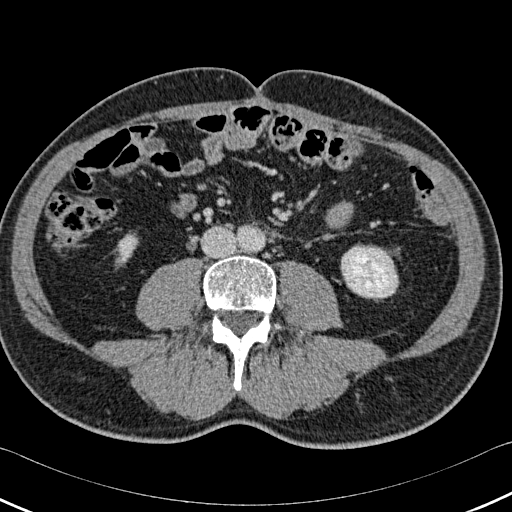 Abdomen, CT slice
<segmentation>
  <kidney>(341, 247, 397, 297), (119, 236, 135, 260)</kidney>
  <bone>(203, 256, 275, 390)</bone>
</segmentation>